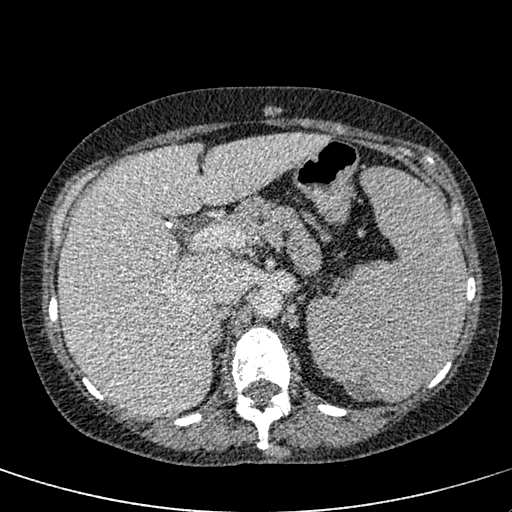

CT slice, 512x512
Liver — 59 134 327 416.